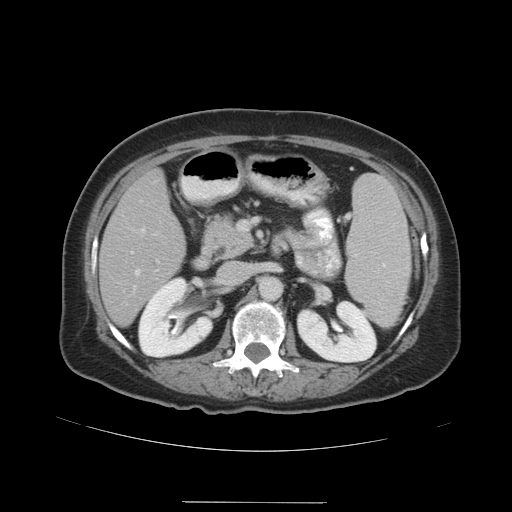
Abdomen. CT slice.
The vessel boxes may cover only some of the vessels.
hepatic_vessel:
  - (left=123, top=289, right=124, bottom=291)
  - (left=136, top=270, right=139, bottom=274)
  - (left=125, top=303, right=127, bottom=304)
  - (left=141, top=228, right=145, bottom=232)
  - (left=157, top=260, right=158, bottom=262)
  - (left=157, top=175, right=161, bottom=180)
  - (left=153, top=234, right=156, bottom=235)
  - (left=133, top=286, right=136, bottom=290)